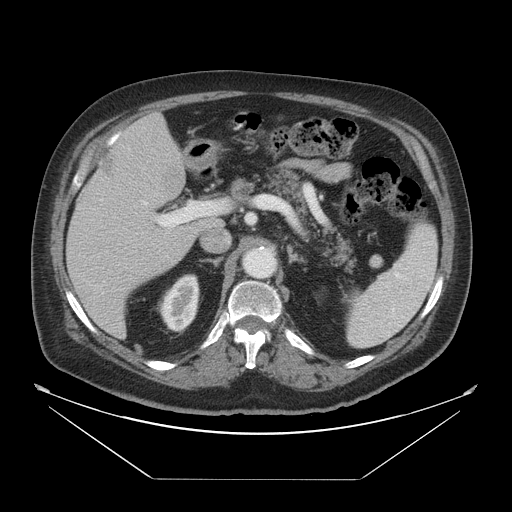 CT slice.

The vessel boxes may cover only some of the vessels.
Liver tumor = 99 153 121 184, 161 164 185 193.
Hepatic vessel = 156 201 223 227, 197 228 228 249, 141 200 147 205.